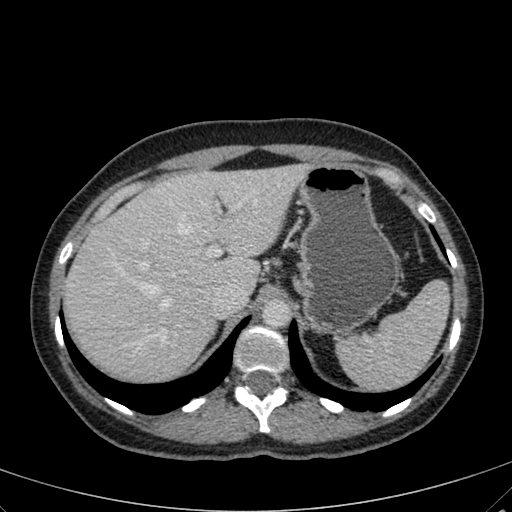 Liver, Computed tomography
<segmentation>
  <liver>64 163 313 380</liver>
</segmentation>